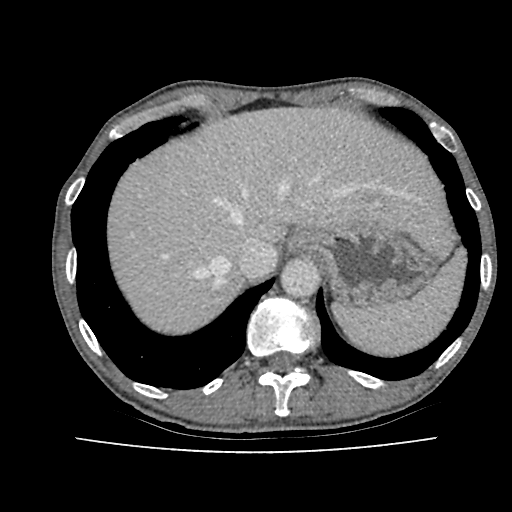 Liver, Image size 512x512, CT image
The liver appears at <box>107,107,451,331</box>.